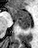 Medial temporal lobe, Magnetic resonance

The posterior hippocampus lies within left=17, top=20, right=30, bottom=29. The anterior hippocampus is at left=8, top=6, right=30, bottom=19.